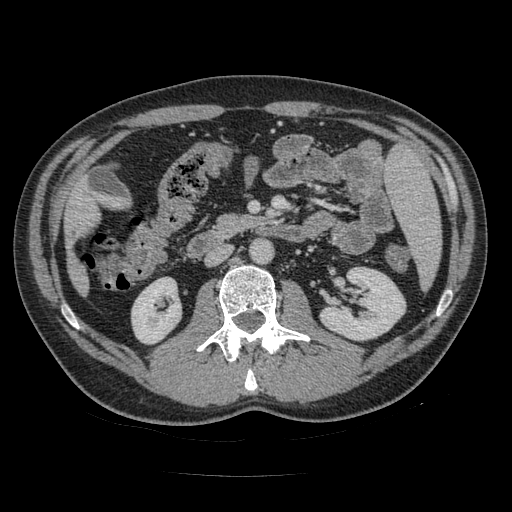

Image size 512x512 | CT
2 pancreas regions are bounded by 217 214 265 236, 263 240 294 267.